CT | 512x512 px
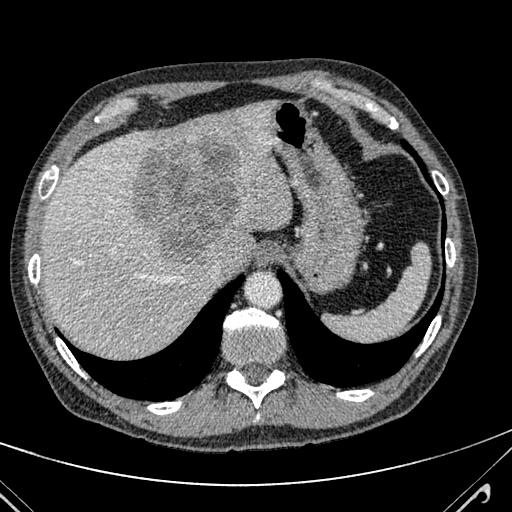
The liver appears at (x1=43, y1=98, x2=292, y2=356). The focal liver lesion is bounded by (x1=132, y1=135, x2=245, y2=263).